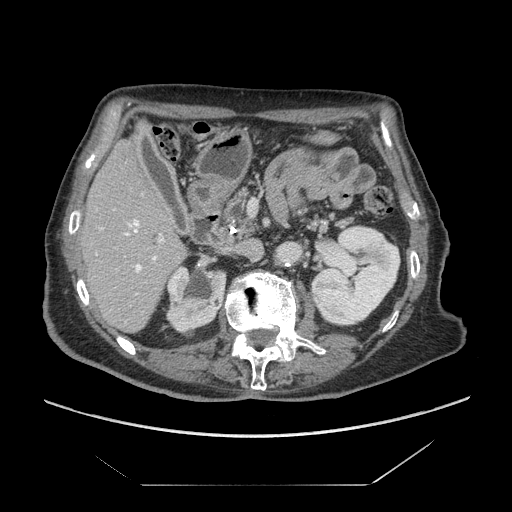

CT scan slice
2 pancreas regions appear at 218,186,264,243; 295,208,359,237.